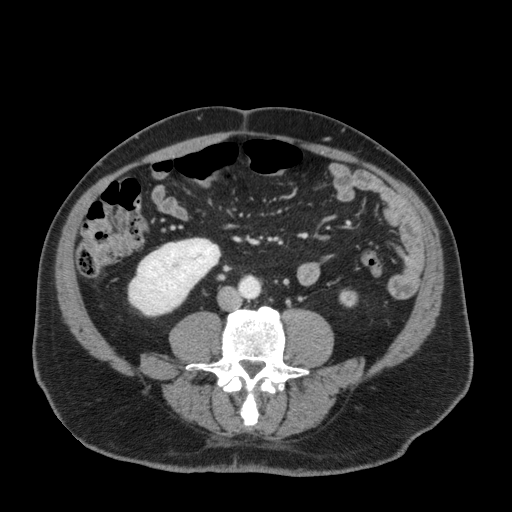

Image size 512x512, CT
* kidney: box=[129, 238, 219, 314]